CT slice. Liver. 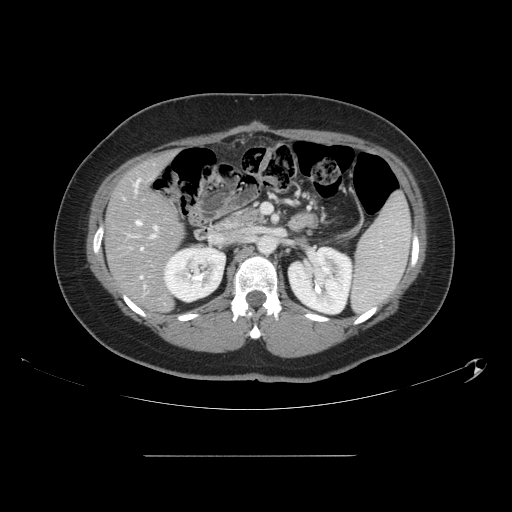 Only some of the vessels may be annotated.
6 hepatic vessel regions are located at region(141, 248, 142, 249); region(136, 221, 140, 225); region(140, 276, 142, 278); region(154, 226, 156, 229); region(150, 235, 155, 237); region(135, 178, 140, 186).